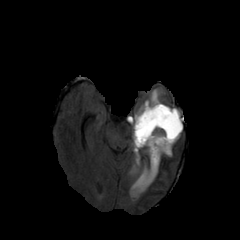
FLAIR magnetic resonance.
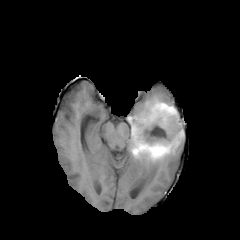
T1-weighted MRI.
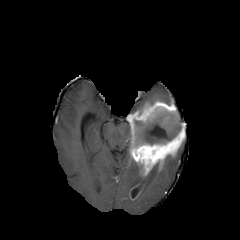
Same slice, post-contrast T1-weighted MR.
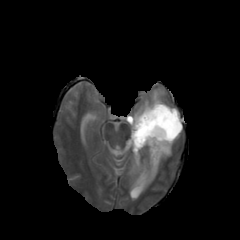
Same slice, T2-weighted MR image.
Brain
enhancing_tumor:
  - box(127, 100, 182, 175)
non-enhancing_tumor_core:
  - box(134, 159, 160, 191)
  - box(134, 114, 181, 144)
edema:
  - box(130, 176, 139, 195)
  - box(140, 168, 157, 191)
  - box(138, 90, 161, 109)